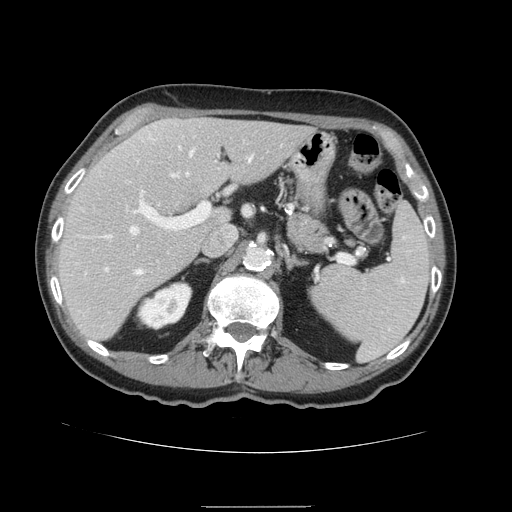

Image size 512x512. Abdomen. CT scan slice. <segmentation>
  <spleen>x1=311, y1=204, x2=431, y2=362</spleen>
</segmentation>